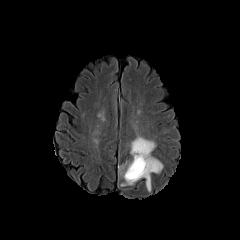
FLAIR MRI.
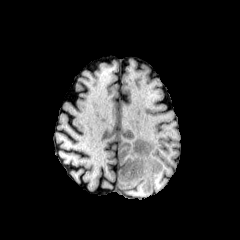
T1-weighted MR.
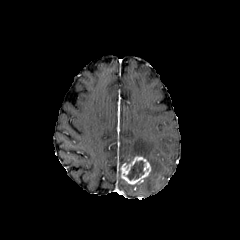
Post-contrast T1-weighted MR image of the same slice.
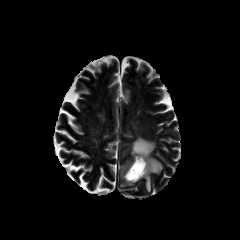
T2-weighted MR.
2 edema regions are located at (x1=145, y1=176, x2=151, y2=192), (x1=130, y1=136, x2=162, y2=173). The enhancing tumor lies within (x1=118, y1=155, x2=151, y2=184). The non-enhancing tumor core is located at (x1=126, y1=160, x2=144, y2=180).